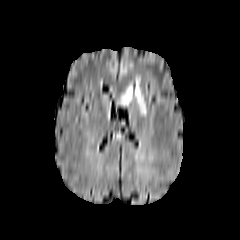
FLAIR MR.
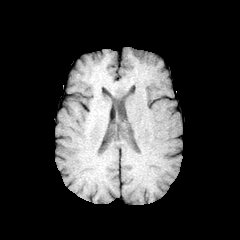
Same slice, T1-weighted MR image.
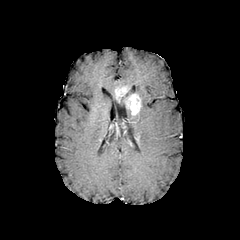
Post-contrast T1-weighted MR image.
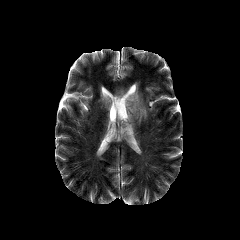
Same slice, T2-weighted MR image.
Head; 240x240
The enhancing tumor is bounded by (116,88,140,114). The edema lies within (135,81,147,115).